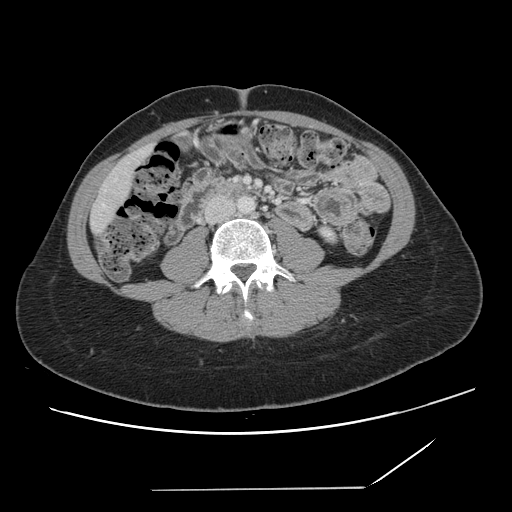 512x512 px. Computed tomography. Abdomen. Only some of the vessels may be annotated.
Annotated regions:
* hepatic vessel: x1=103, y1=204, x2=104, y2=205